Head | Field of view 240x240 mm
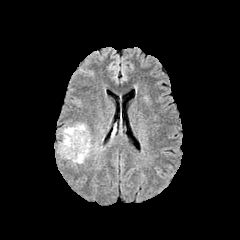
FLAIR MRI.
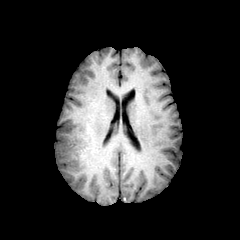
T1-weighted MR image.
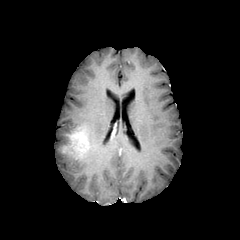
Post-contrast T1-weighted magnetic resonance of the same slice.
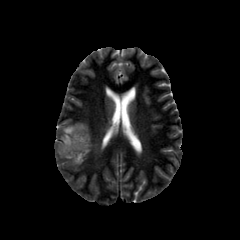
T2-weighted MR image.
<segmentation>
  <enhancing_tumor>62:128:88:157</enhancing_tumor>
  <edema>58:122:101:166</edema>
  <non-enhancing_tumor_core>60:142:83:159</non-enhancing_tumor_core>
</segmentation>